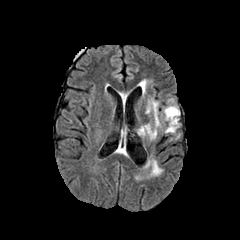
FLAIR MRI.
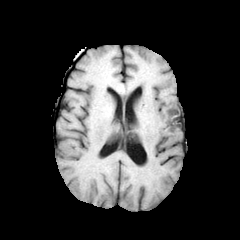
T1-weighted MR image of the same slice.
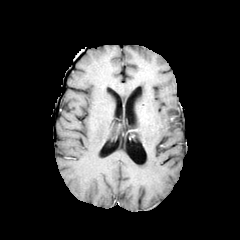
Same slice, post-contrast T1-weighted MRI.
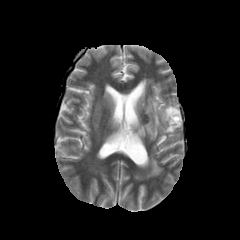
T2-weighted magnetic resonance.
Brain.
Non-enhancing tumor core at 168 108 178 121.
Edema at 146 159 161 175, 138 98 180 139, 139 79 148 97.